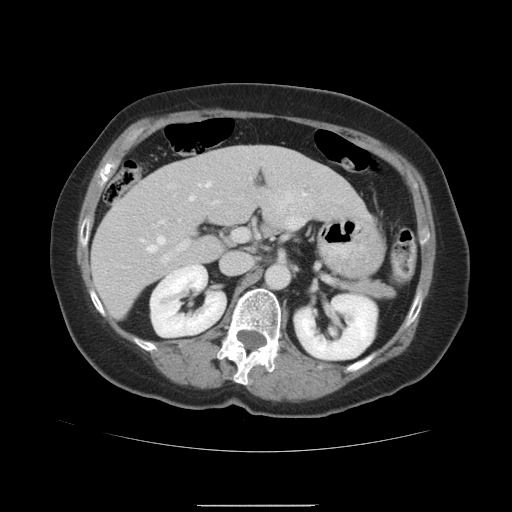
Abdomen | CT
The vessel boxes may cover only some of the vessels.
liver tumor: <box>277,190,309,226</box> | hepatic vessel: <box>302,193,306,196</box>, <box>233,229,248,240</box>, <box>179,219,180,220</box>, <box>153,225,157,227</box>, <box>162,254,171,262</box>, <box>147,236,165,252</box>, <box>190,265,199,266</box>, <box>288,225,300,228</box>, <box>213,200,218,203</box>, <box>160,220,165,223</box>, <box>199,182,211,187</box>, <box>177,239,190,250</box>, <box>310,200,313,203</box>, <box>141,239,145,242</box>, <box>190,196,194,199</box>